512x512 px. Abdomen. Computed tomography. Slice index 403.

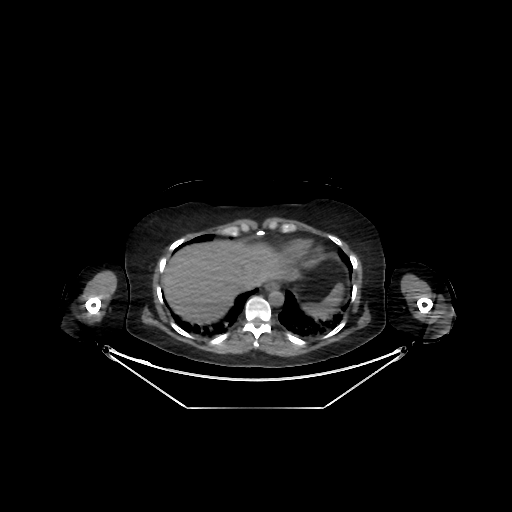 liver:
  - 161,240,299,324